Slice 100 of 155; Brain
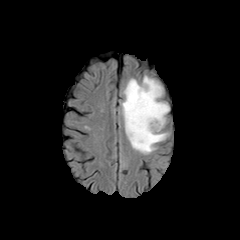
FLAIR MRI.
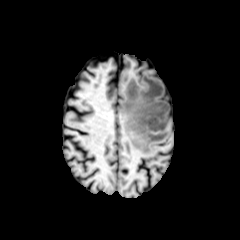
T1-weighted magnetic resonance.
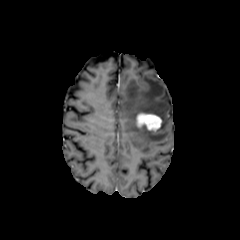
Same slice, post-contrast T1-weighted MRI.
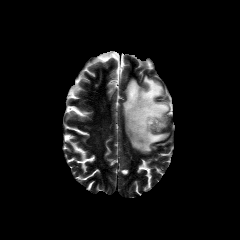
T2-weighted MR image.
edema: left=122, top=76, right=169, bottom=153 | enhancing tumor: left=136, top=113, right=161, bottom=131